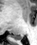

Medial temporal lobe. MR. Annotated regions:
* posterior hippocampus: bbox=[11, 34, 23, 39]